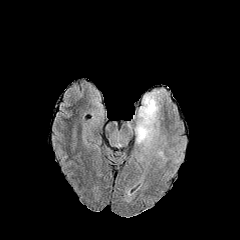
FLAIR MRI.
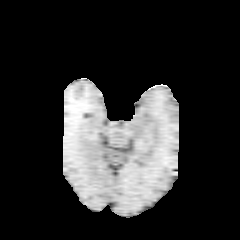
T1-weighted MR of the same slice.
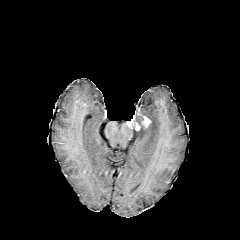
Same slice, post-contrast T1-weighted MR image.
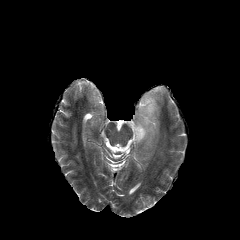
T2-weighted MR.
240x240 px | Head
2 edema regions appear at region(157, 148, 167, 162); region(135, 88, 167, 154). The enhancing tumor is located at region(127, 107, 151, 131).